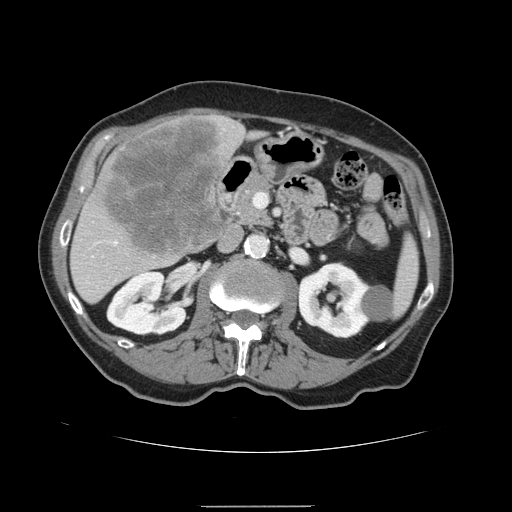
Abdomen, CT slice

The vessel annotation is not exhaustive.
Liver tumor — bbox=[104, 118, 227, 257].
Hepatic vessel — bbox=[114, 241, 117, 243].